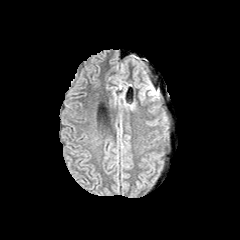
FLAIR MRI.
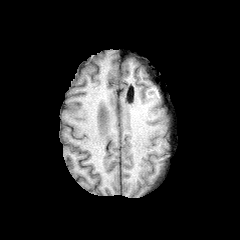
T1-weighted magnetic resonance of the same slice.
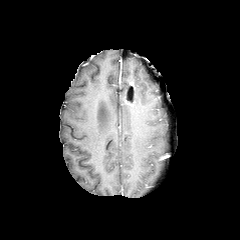
Post-contrast T1-weighted MR of the same slice.
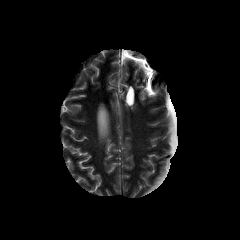
T2-weighted MRI.
Brain.
Edema — 139:84:153:100.